Hippocampus | MR image

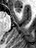

The anterior hippocampus appears at box(15, 8, 21, 12).